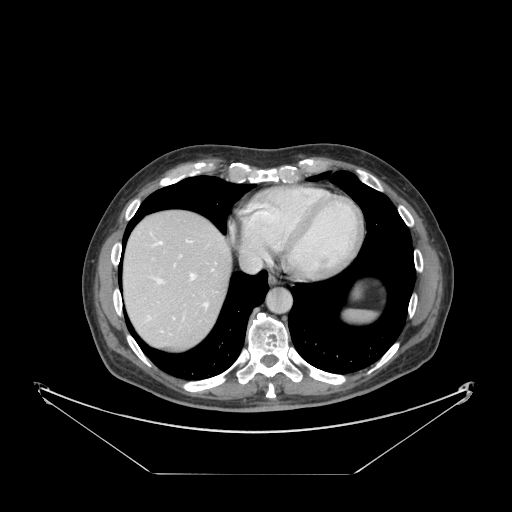

Abdomen, CT slice
{"spleen": ["[343, 310, 377, 325]"]}